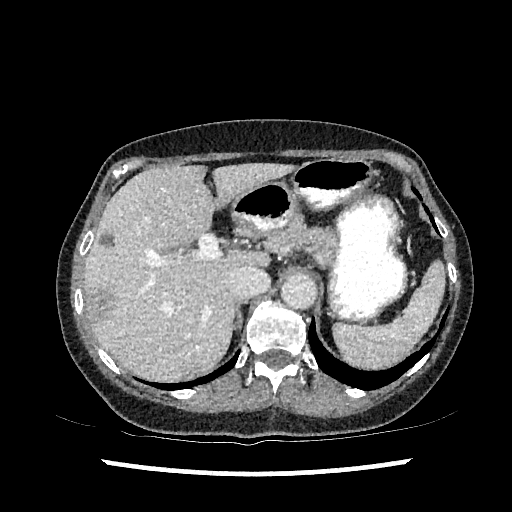

Computed tomography, 512x512
Liver: bounding box (86,163,293,378).
Focal liver lesion: bounding box (86,287,113,325), (99,235,114,247).